FLAIR magnetic resonance.
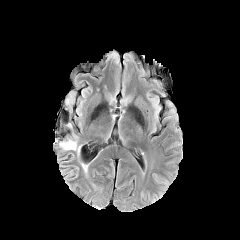
T1-weighted MRI.
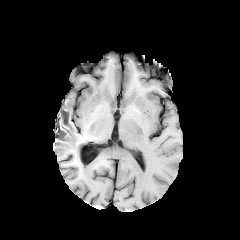
Post-contrast T1-weighted MR image.
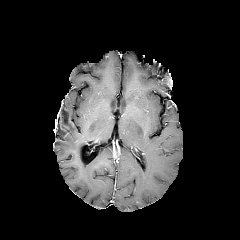
T2-weighted MR.
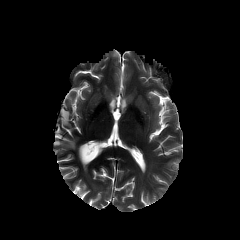
Head
<segmentation>
  <edema>rect(59, 133, 81, 155); rect(65, 92, 74, 105)</edema>
</segmentation>